Slice 288/432 | Computed tomography | Abdomen | 512x512 px

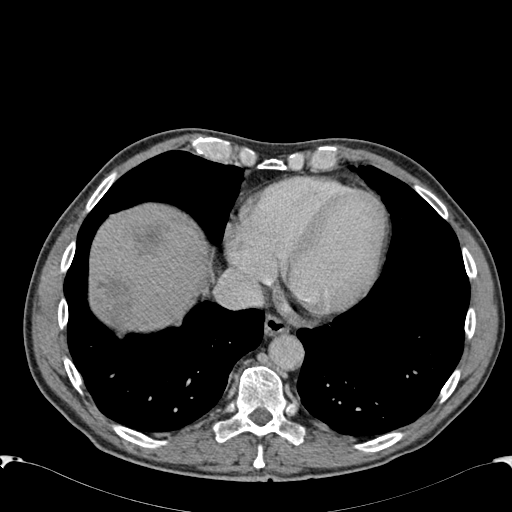
hepatic_lesion:
  - bbox=[134, 227, 164, 254]
  - bbox=[99, 278, 130, 320]
liver:
  - bbox=[89, 205, 209, 330]